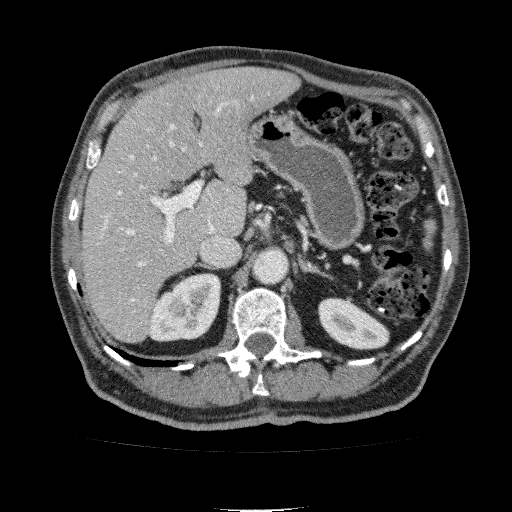

Abdomen | CT

{"kidney": [{"x1": 149, "y1": 274, "x2": 219, "y2": 340}, {"x1": 319, "y1": 299, "x2": 387, "y2": 348}], "liver": [{"x1": 83, "y1": 67, "x2": 301, "y2": 342}]}